Abdomen; Slice 12/40; CT slice; Field of view 401x401 mm

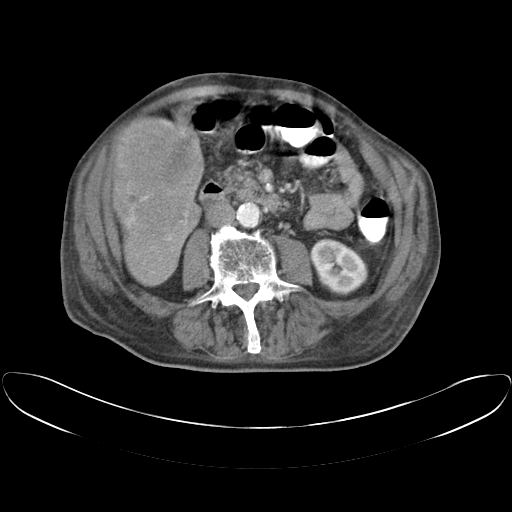
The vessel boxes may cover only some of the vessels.
liver_tumor:
  - (left=115, top=119, right=201, bottom=228)
hepatic_vessel:
  - (left=185, top=221, right=186, bottom=223)
  - (left=133, top=232, right=134, bottom=233)
  - (left=151, top=271, right=153, bottom=272)
  - (left=127, top=219, right=133, bottom=226)